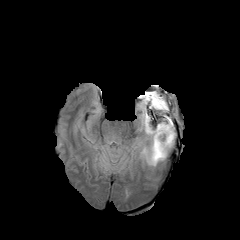
FLAIR MR image.
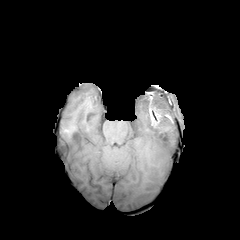
T1-weighted MR image.
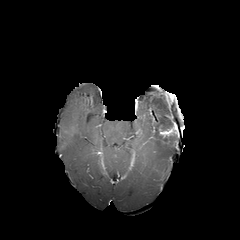
Post-contrast T1-weighted MRI of the same slice.
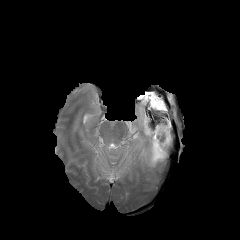
T2-weighted MR image of the same slice.
2 non-enhancing tumor core regions are bounded by 137:108:145:120, 150:127:163:137. The enhancing tumor lies within 160:129:171:135. The edema appears at 94:91:175:172.